CT scan slice. Abdomen. 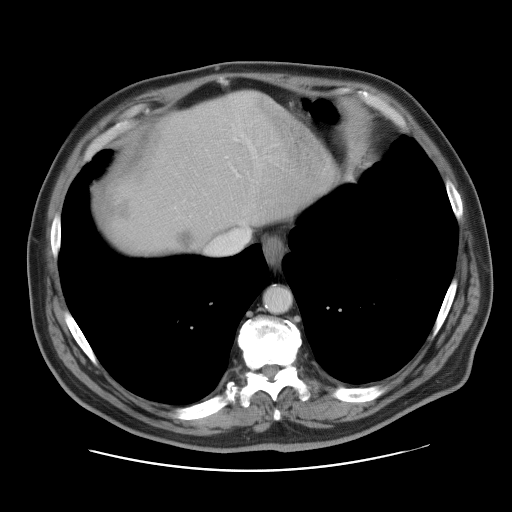

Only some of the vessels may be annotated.
{
  "liver_tumor": [
    "(172, 228, 195, 251)",
    "(108, 191, 131, 220)"
  ],
  "hepatic_vessel": [
    "(234, 138, 235, 140)",
    "(207, 227, 249, 253)",
    "(248, 141, 250, 146)"
  ]
}